FLAIR MR image.
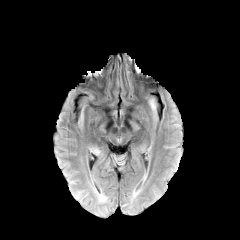
T1-weighted MR image.
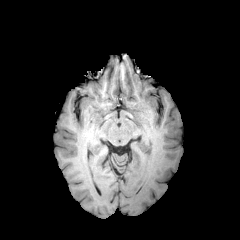
Post-contrast T1-weighted magnetic resonance.
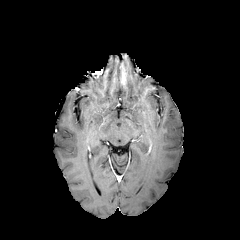
T2-weighted MR image.
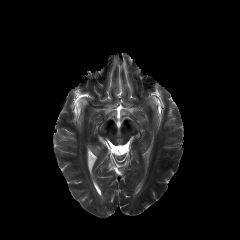
• edema: 149 99 156 112